CT slice. Slice 24 of 32. Field of view 347x347 mm. Liver.
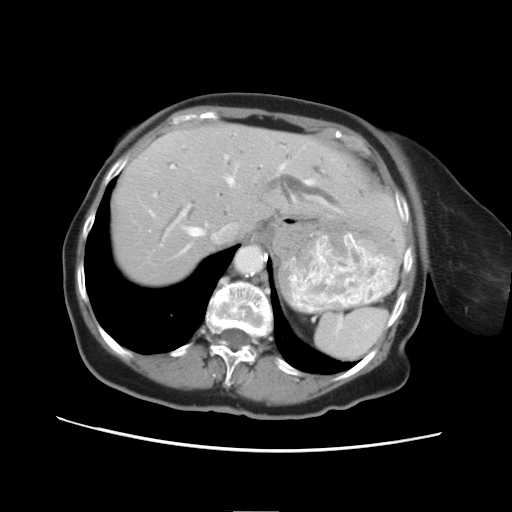
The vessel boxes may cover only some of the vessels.
Hepatic vessel: <bbox>184, 223, 208, 237</bbox>, <bbox>306, 180, 312, 183</bbox>, <bbox>228, 177, 233, 183</bbox>, <bbox>182, 206, 187, 215</bbox>, <bbox>210, 223, 237, 242</bbox>.